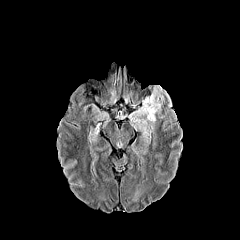
FLAIR MR.
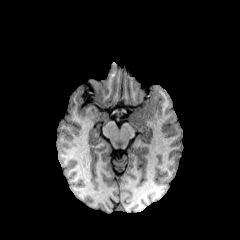
T1-weighted MRI of the same slice.
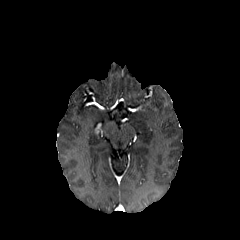
Post-contrast T1-weighted MR.
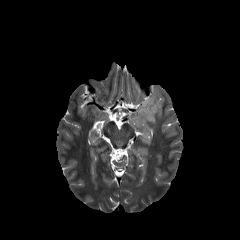
T2-weighted MRI.
Segmented structures:
* edema: [x1=129, y1=89, x2=164, y2=144]